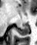

Medial temporal lobe, Magnetic resonance

posterior hippocampus: l=17, t=26, r=28, b=35